CT scan slice.

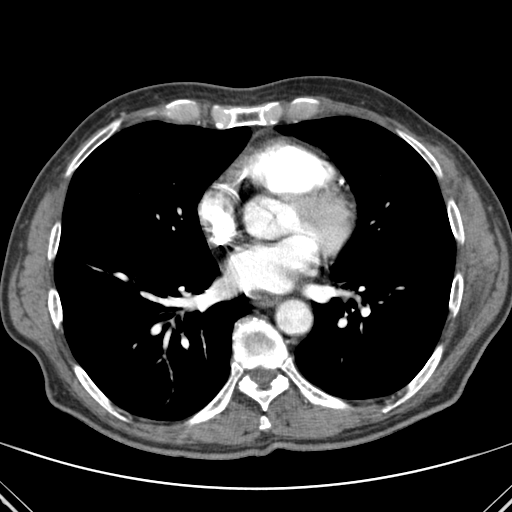
Segmented structures:
* bone: x1=213 y1=102 x2=278 y2=128, x1=398 y1=132 x2=441 y2=176, x1=166 y1=100 x2=190 y2=107, x1=393 y1=346 x2=442 y2=406, x1=66 y1=120 x2=120 y2=175, x1=74 y1=366 x2=125 y2=419, x1=48 y1=223 x2=60 y2=259, x1=187 y1=318 x2=349 y2=424, x1=448 y1=200 x2=464 y2=242, x1=259 y1=416 x2=270 y2=429, x1=48 y1=289 x2=62 y2=327, x1=293 y1=98 x2=316 y2=103, x1=449 y1=273 x2=463 y2=315
* lung: x1=54 y1=121 x2=251 y2=420, x1=275 y1=116 x2=455 y2=398